Slice 95 of 155 | Head | 240x240 px
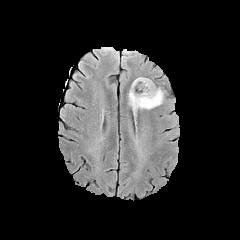
FLAIR MR image.
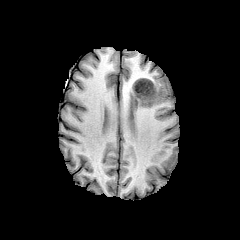
T1-weighted MR image.
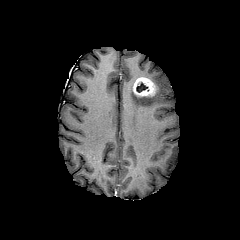
Same slice, post-contrast T1-weighted magnetic resonance.
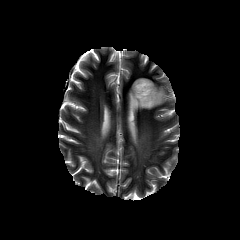
Same slice, T2-weighted MR.
{"non-enhancing_tumor_core": ["135, 92, 156, 98", "136, 82, 147, 92"], "enhancing_tumor": ["132, 77, 155, 96"], "edema": ["128, 80, 164, 119"]}